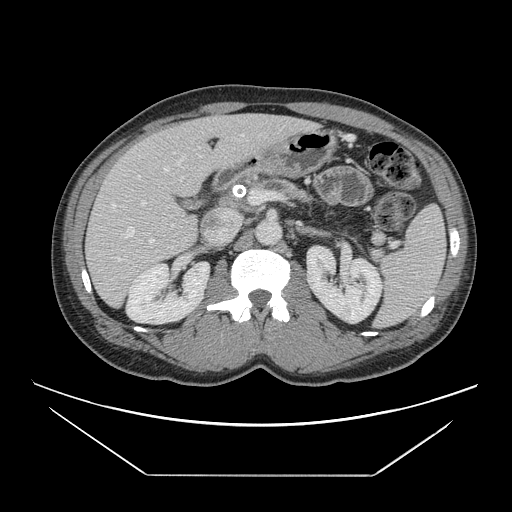

Abdomen; CT image; Image size 512x512
<segmentation>
  <pancreas>bbox=[257, 179, 307, 200]</pancreas>
</segmentation>